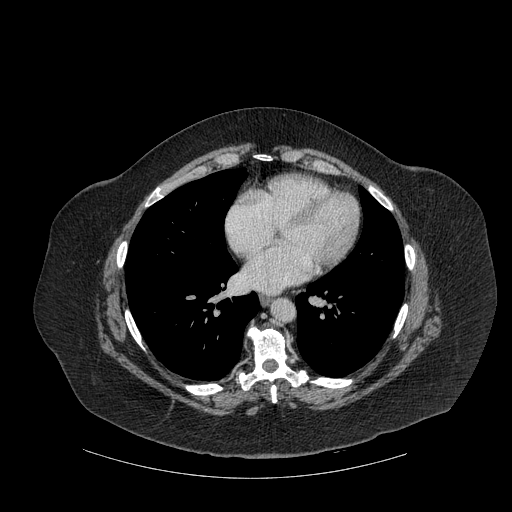
CT slice, 512x512, Thorax
• bone: 378:196:392:209, 186:384:222:395, 239:327:308:390, 394:304:407:337, 145:188:162:206, 311:378:351:388, 255:155:271:160, 117:242:126:267, 405:245:414:269, 271:385:276:402, 125:311:143:348
• lung: 295:188:404:377, 126:168:259:380